Slice 135/192. CT.

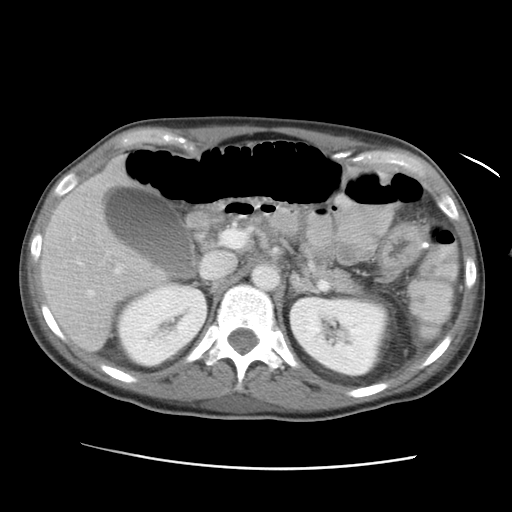
* liver: <box>41,157,174,350</box>
* kidney: <box>120,286,206,364</box>, <box>290,297,386,375</box>